Slice index 9, Hippocampus, MR, 39x45 px 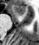
<segmentation>
  <anterior_hippocampus>bbox=[12, 5, 25, 14]</anterior_hippocampus>
</segmentation>